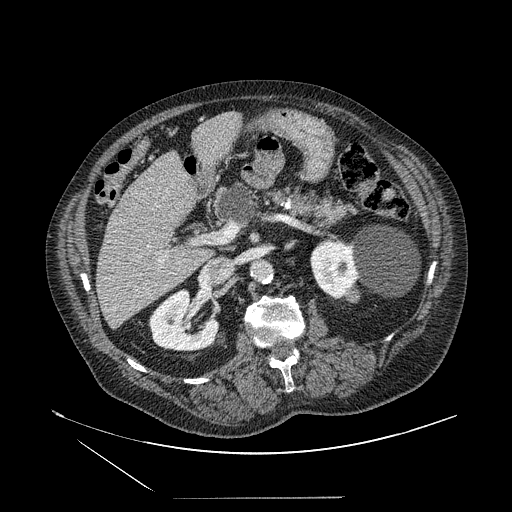

CT image.

* pancreas: 212:181:357:229
* pancreatic tumor: 217:184:254:222